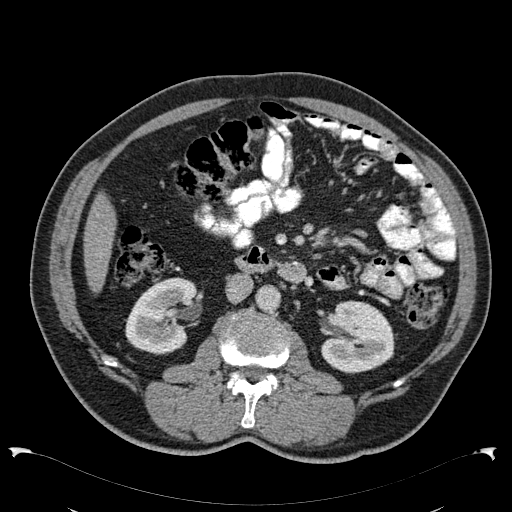

CT slice

kidney: box=[125, 277, 198, 353]; box=[321, 301, 393, 372] | liver: box=[84, 193, 116, 292]